MRI slice
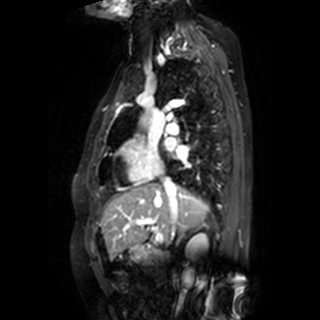

Left atrium at <box>164,138,175,146</box>, <box>177,146,187,159</box>.